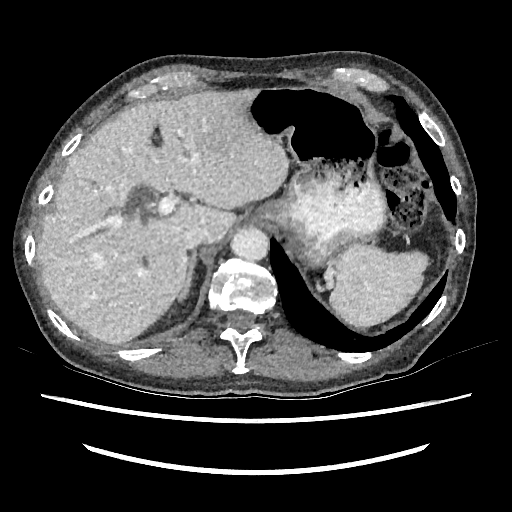 CT scan slice, 512x512 px

The liver is at rect(37, 89, 286, 341).